FLAIR MRI.
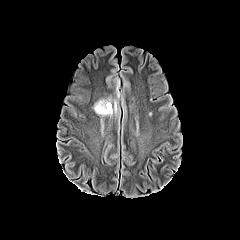
T1-weighted MR image.
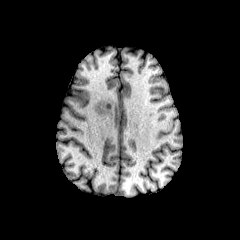
Post-contrast T1-weighted MR.
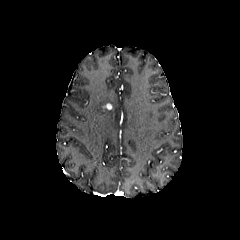
T2-weighted MR image.
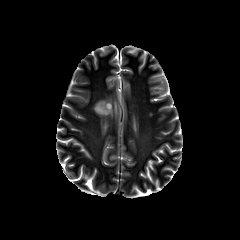
edema: [93,96,120,117]